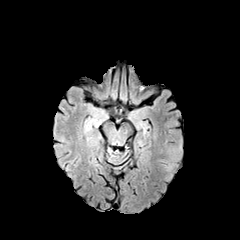
FLAIR magnetic resonance.
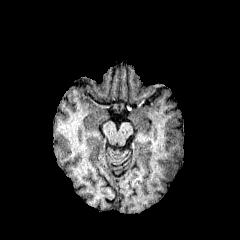
T1-weighted MR image.
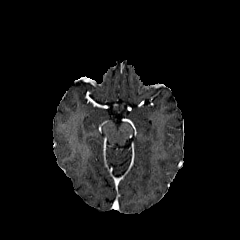
Post-contrast T1-weighted MRI of the same slice.
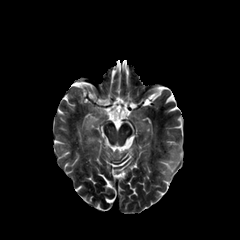
T2-weighted MR of the same slice.
Brain. Image size 240x240.
2 edema regions are located at 161:160:174:171, 166:138:182:161.